Slice index 115
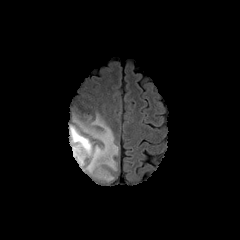
FLAIR magnetic resonance.
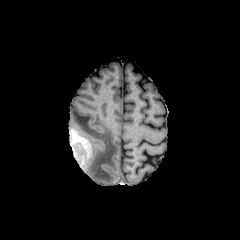
T1-weighted MR image.
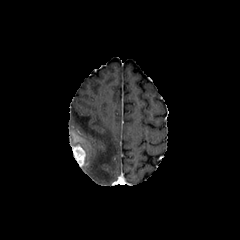
Post-contrast T1-weighted MR.
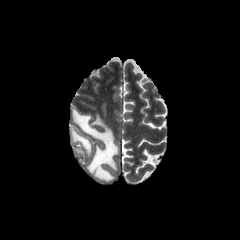
T2-weighted magnetic resonance of the same slice.
Findings:
* enhancing tumor: 73, 146, 85, 164
* edema: 73, 110, 118, 170; 96, 168, 113, 180
* non-enhancing tumor core: 71, 130, 90, 151